Brain; Slice 79/155
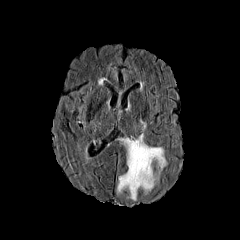
FLAIR magnetic resonance.
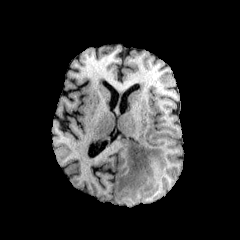
T1-weighted MR image.
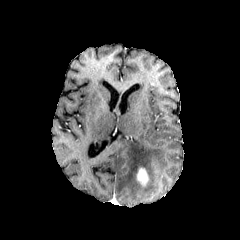
Post-contrast T1-weighted MR of the same slice.
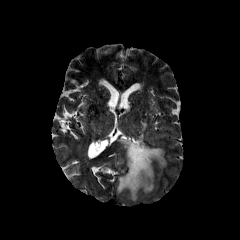
T2-weighted MR.
The enhancing tumor is located at region(136, 168, 148, 185). The edema lies within region(116, 120, 167, 201).